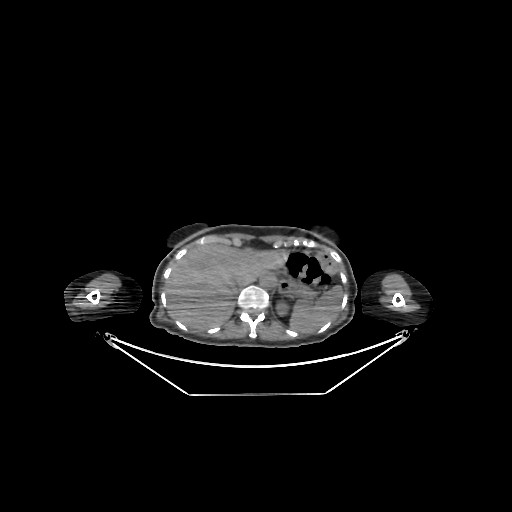
Computed tomography | Image size 512x512
The kidney lies within bbox(276, 300, 289, 314). The liver is bounded by bbox(164, 243, 282, 329).